FLAIR MRI.
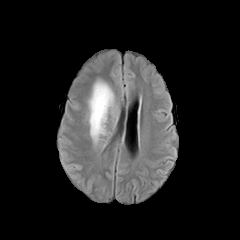
T1-weighted MR.
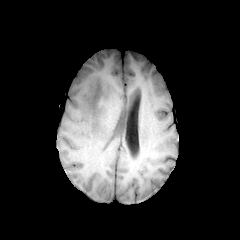
Post-contrast T1-weighted MRI.
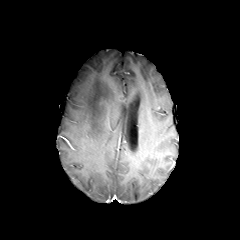
T2-weighted magnetic resonance.
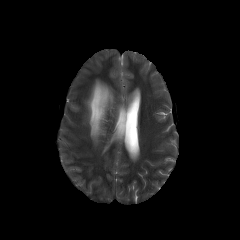
Segmented structures:
• edema: x1=87, y1=80, x2=113, y2=141